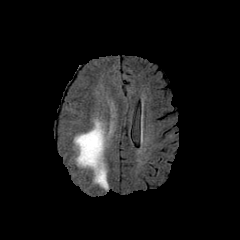
FLAIR MRI.
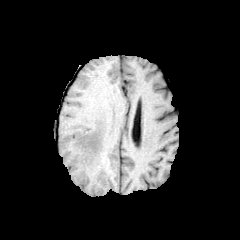
T1-weighted MRI.
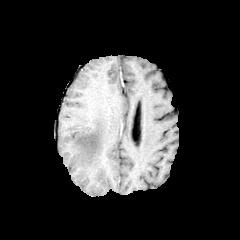
Post-contrast T1-weighted MR image.
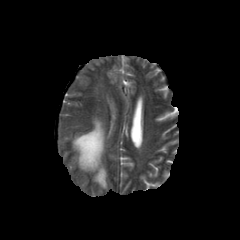
T2-weighted magnetic resonance of the same slice.
<segmentation>
  <edema>73:117:110:189</edema>
</segmentation>